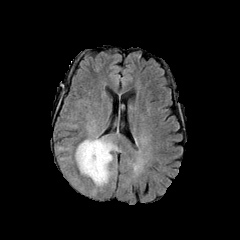
FLAIR magnetic resonance.
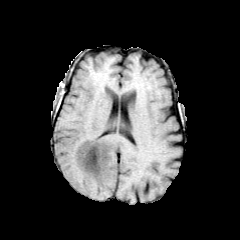
T1-weighted MR of the same slice.
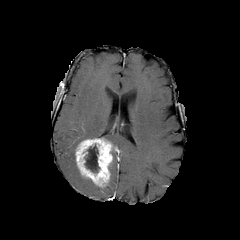
Post-contrast T1-weighted MR image of the same slice.
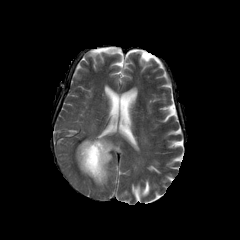
Same slice, T2-weighted MR.
Head | 240x240
2 edema regions appear at box=[84, 117, 123, 185]; box=[90, 181, 98, 195]. The non-enhancing tumor core is at box=[85, 145, 100, 172]. The enhancing tumor is bounded by box=[75, 139, 112, 187].